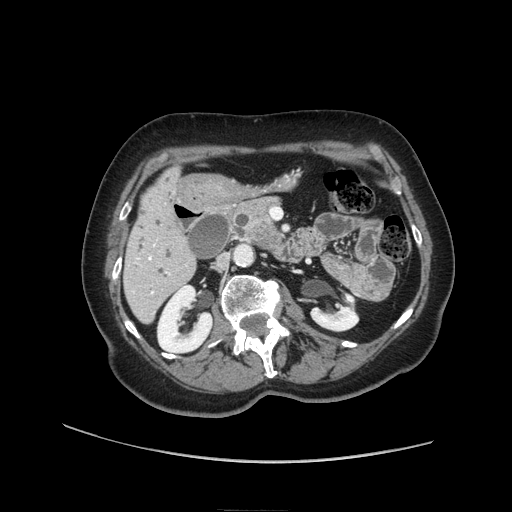

CT scan slice. pancreatic_tumor:
  - 251, 222, 280, 247
pancreas:
  - 231, 198, 280, 247
  - 262, 234, 282, 249